Image width 240 mm
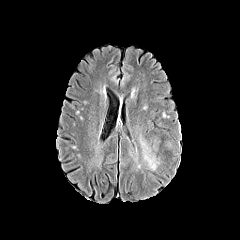
FLAIR magnetic resonance.
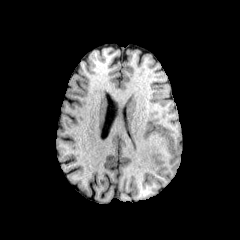
T1-weighted MR.
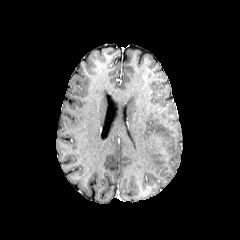
Post-contrast T1-weighted MR image.
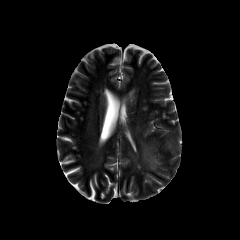
Same slice, T2-weighted magnetic resonance.
Edema = box(141, 141, 158, 169).